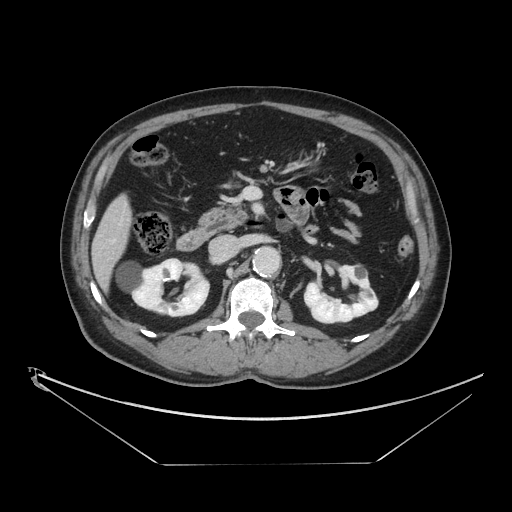

CT | 512x512

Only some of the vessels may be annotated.
2 hepatic vessel regions appear at l=111, t=239, r=115, b=242; l=118, t=221, r=121, b=225.